Slice index 103
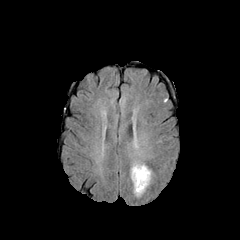
FLAIR magnetic resonance.
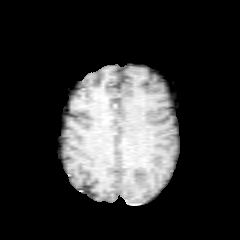
T1-weighted MR.
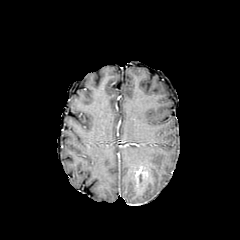
Post-contrast T1-weighted MR image of the same slice.
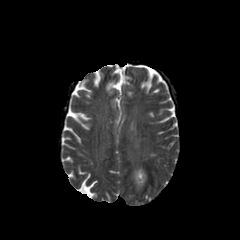
Same slice, T2-weighted MR image.
Edema: 131,164,150,194.